Field of view 240x240 mm | 240x240
FLAIR MRI.
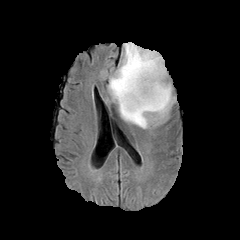
T1-weighted magnetic resonance.
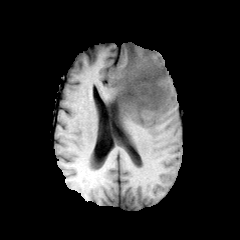
Post-contrast T1-weighted MR image.
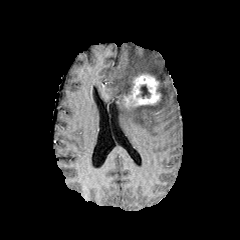
T2-weighted MRI.
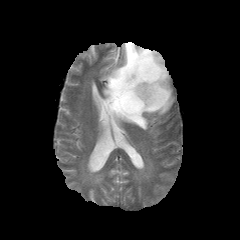
{"edema": ["[105,42,174,129]"], "non-enhancing_tumor_core": ["[140,85,150,97]"], "enhancing_tumor": ["[121,74,161,110]"]}